Image width 480 mm. Computed tomography. 512x512 px. 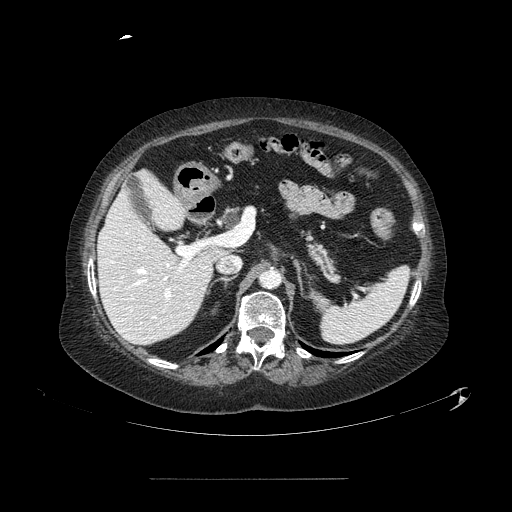
Findings:
- pancreas: (left=303, top=229, right=339, bottom=283), (left=223, top=210, right=240, bottom=228)